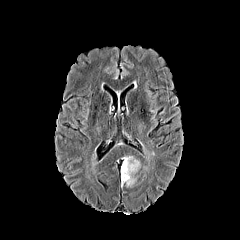
FLAIR MR image.
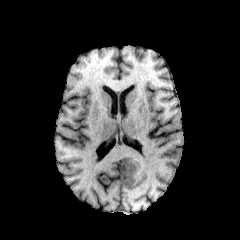
T1-weighted magnetic resonance.
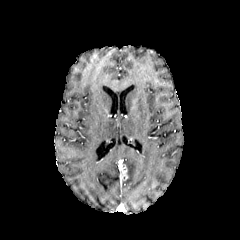
Same slice, post-contrast T1-weighted magnetic resonance.
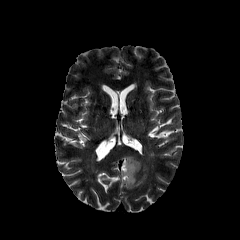
T2-weighted magnetic resonance.
Head
enhancing_tumor:
  - <box>120,164,127,181</box>
edema:
  - <box>121,156,140,187</box>